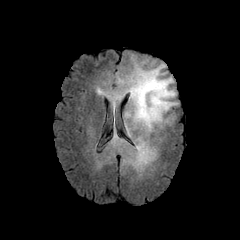
FLAIR magnetic resonance.
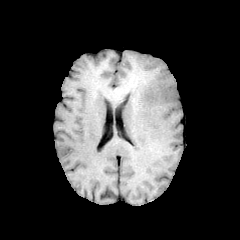
Same slice, T1-weighted magnetic resonance.
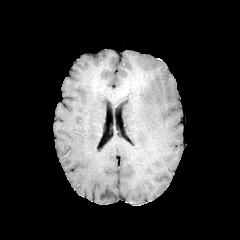
Post-contrast T1-weighted MR image.
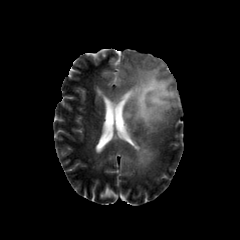
T2-weighted MR of the same slice.
2 non-enhancing tumor core regions are located at (129,92,142,121), (112,68,148,100). 2 edema regions appear at (135,141,154,166), (97,62,178,133).